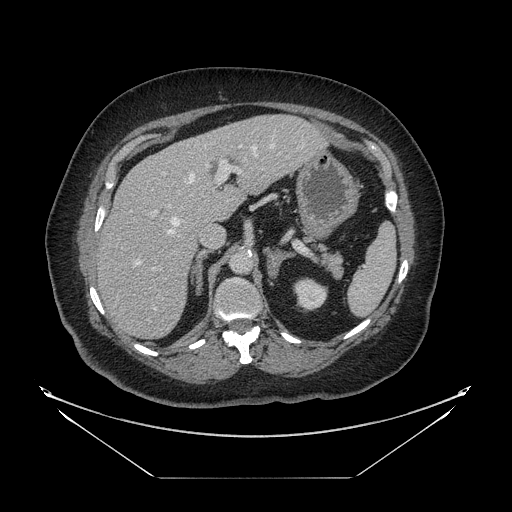
Computed tomography | 512x512 px
<segmentation>
  <pancreas>[305,236,343,278]</pancreas>
</segmentation>